Image size 512x512; Image width 400 mm; Slice 439/654; CT image

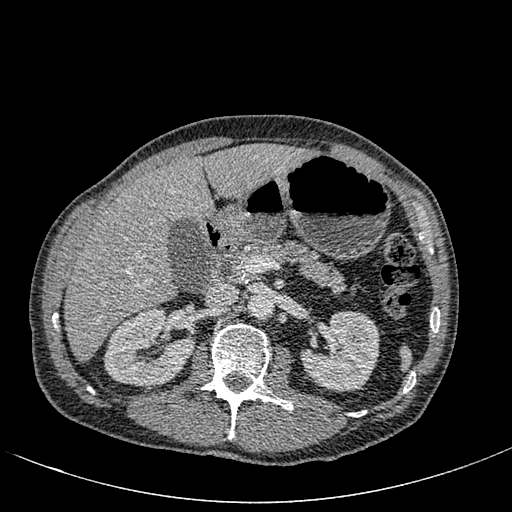
Kidney: bounding box bbox=[104, 308, 194, 385]; bbox=[301, 311, 378, 390].
Liver: bounding box bbox=[65, 145, 316, 360].